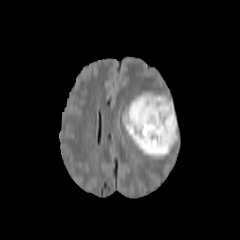
FLAIR MR.
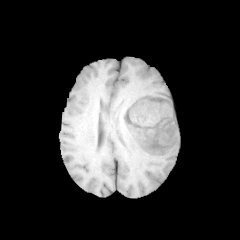
T1-weighted MR image.
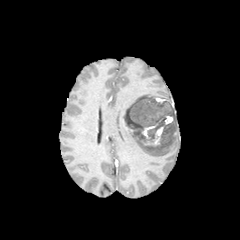
Same slice, post-contrast T1-weighted MRI.
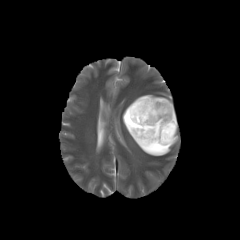
T2-weighted MR image.
240x240 px.
<segmentation>
  <non-enhancing_tumor_core>(124,97,178,144)</non-enhancing_tumor_core>
  <enhancing_tumor>(164,115,173,124), (140,120,164,146)</enhancing_tumor>
  <edema>(123,93,173,125), (126,129,177,156)</edema>
</segmentation>